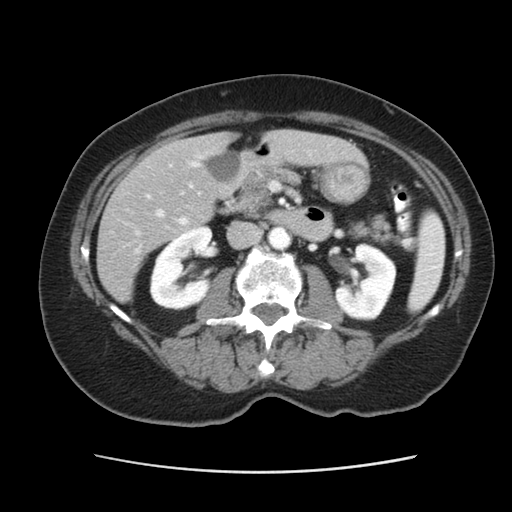

Image size 512x512, CT slice

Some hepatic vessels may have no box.
hepatic vessel: box(181, 192, 183, 194); box(198, 192, 199, 194); box(180, 218, 186, 223); box(136, 231, 139, 234); box(157, 210, 163, 216); box(146, 195, 149, 198); box(135, 249, 140, 253); box(189, 184, 192, 187); box(191, 154, 199, 167)